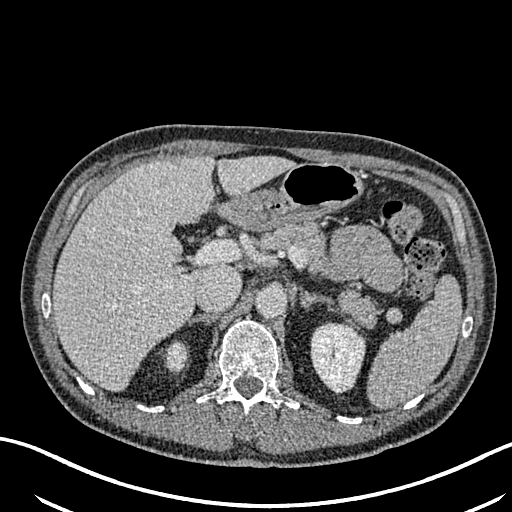

CT scan slice | 512x512 px | Abdomen
<segmentation>
  <liver_lesion>x1=158 y1=178 x2=169 y2=188</liver_lesion>
  <kidney>x1=168 y1=344 x2=185 y2=368, x1=312 y1=324 x2=364 y2=391</kidney>
  <liver>x1=54 y1=156 x2=295 y2=389</liver>
</segmentation>